Image size 240x240, Head, Slice index 59
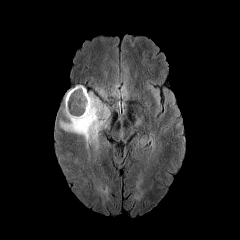
FLAIR MR image.
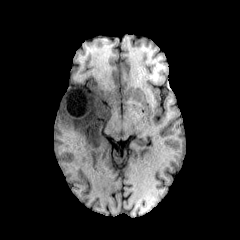
Same slice, T1-weighted MRI.
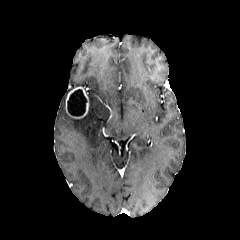
Post-contrast T1-weighted magnetic resonance of the same slice.
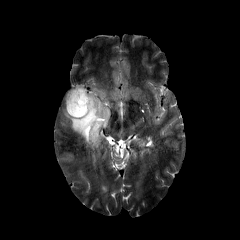
T2-weighted MR.
edema: (59,92,110,151), (95,88,106,99) | non-enhancing tumor core: (67,89,87,116) | enhancing tumor: (65,86,89,118)